Head | Slice 81/155
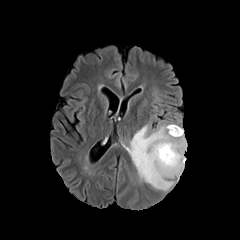
FLAIR MR image.
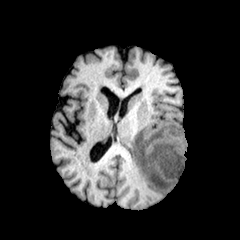
T1-weighted magnetic resonance.
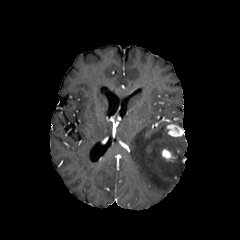
Post-contrast T1-weighted MR.
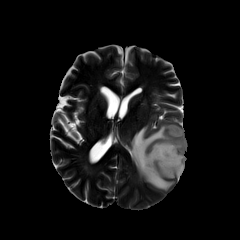
T2-weighted MRI.
{"enhancing_tumor": ["162,149,174,158", "167,124,184,136"], "edema": ["129,121,186,190"]}